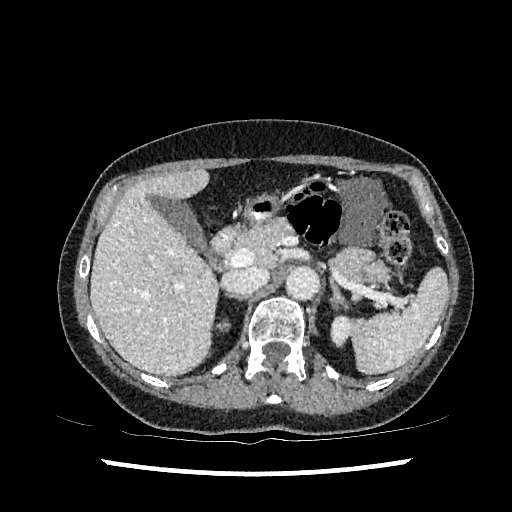

Abdomen. Computed tomography.

kidney:
  - (332, 317, 352, 343)
liver:
  - (91, 169, 217, 375)